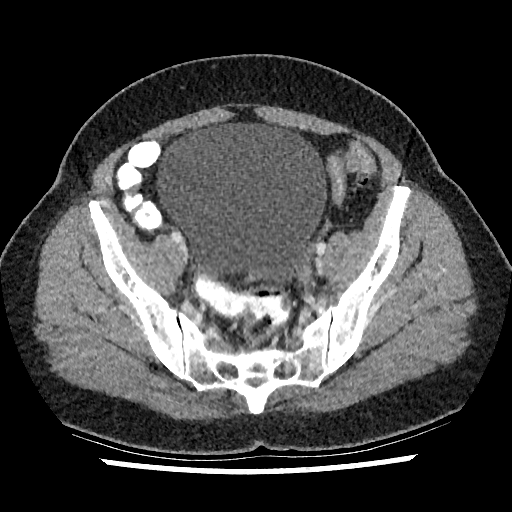

CT image
Annotated regions:
• urinary bladder: 157 121 326 291